CT slice; Image size 512x512; Slice 53/129

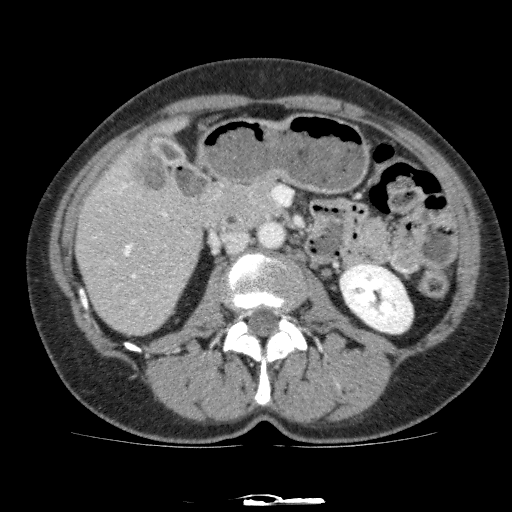 kidney:
  - [340, 264, 412, 333]
liver:
  - [76, 116, 202, 335]
focal_liver_lesion:
  - [126, 151, 169, 190]